CT. Image width 500 mm.
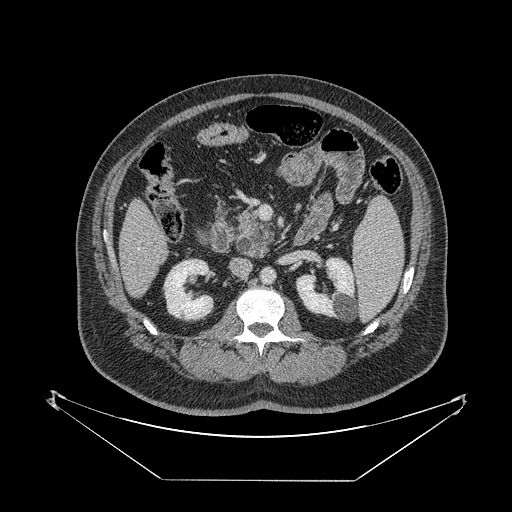 {"pancreas": ["left=236, top=213, right=273, bottom=257"]}